Computed tomography | Slice 40/44 | Image size 512x512 | Image width 390 mm
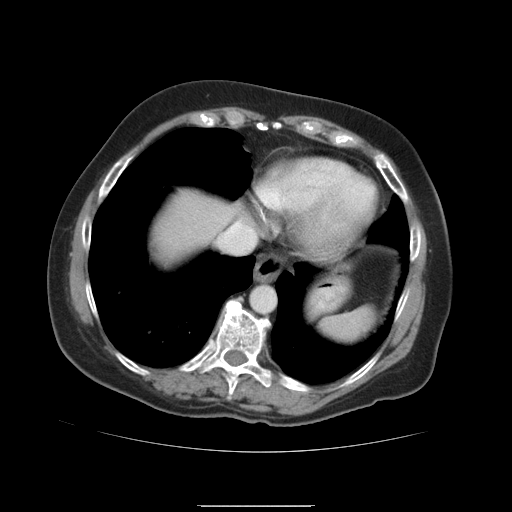
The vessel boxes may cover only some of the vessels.
Hepatic vessel: rect(218, 222, 255, 253).